Brain; Slice 92/155; Field of view 240x240 mm
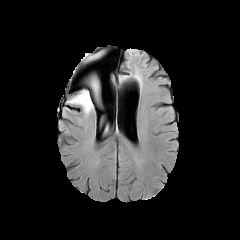
FLAIR magnetic resonance.
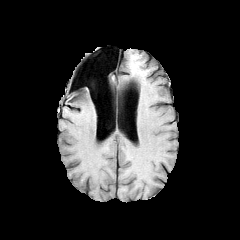
T1-weighted MRI.
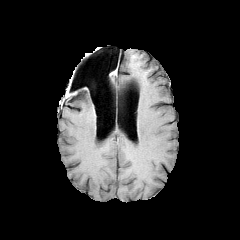
Post-contrast T1-weighted MRI.
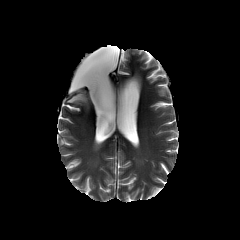
T2-weighted MRI of the same slice.
Annotated regions:
• edema: [67,90,94,115]